Head. Image size 240x240.
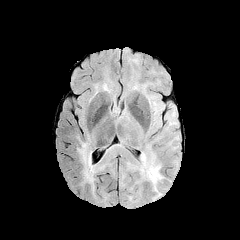
FLAIR MR.
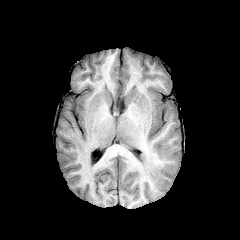
T1-weighted MRI of the same slice.
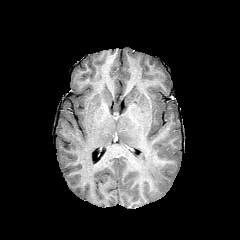
Post-contrast T1-weighted MRI.
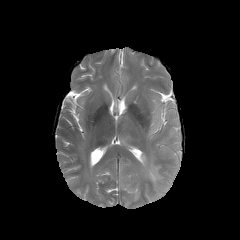
T2-weighted MR image of the same slice.
Segmented structures:
- edema: [x1=139, y1=152, x2=164, y2=189], [x1=78, y1=142, x2=103, y2=185]